Field of view 370x370 mm. Slice index 569. Computed tomography. 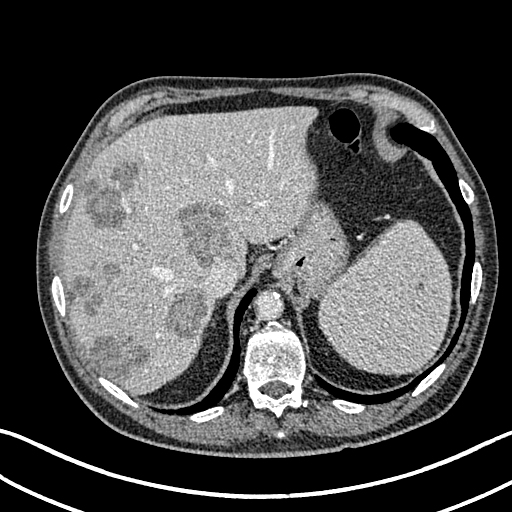 focal liver lesion: region(72, 274, 101, 316); region(108, 160, 142, 189); region(85, 177, 126, 230); region(165, 289, 207, 342); region(87, 333, 149, 379); region(103, 262, 120, 283); region(180, 203, 230, 267) | liver: region(64, 107, 318, 393)